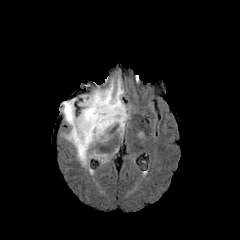
FLAIR MRI.
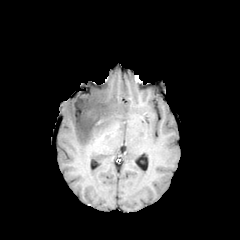
T1-weighted MR.
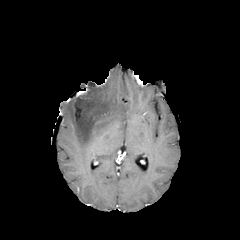
Post-contrast T1-weighted magnetic resonance.
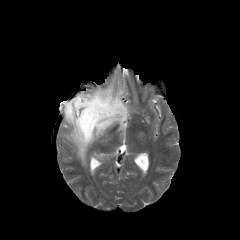
T2-weighted MR image.
Brain.
Segmented structures:
* non-enhancing tumor core: region(66, 94, 108, 138)
* edema: region(61, 79, 129, 165)